CT image | Slice index 33 | Abdomen 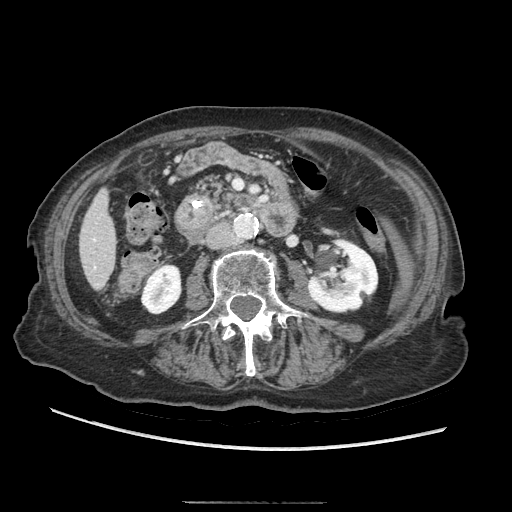

Segmented structures:
• pancreas: bbox(195, 176, 242, 212)